FLAIR MRI.
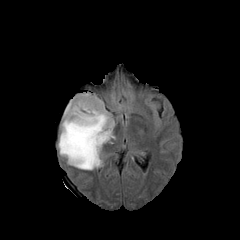
T1-weighted MRI.
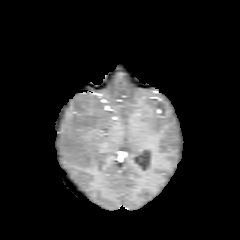
Post-contrast T1-weighted MR image.
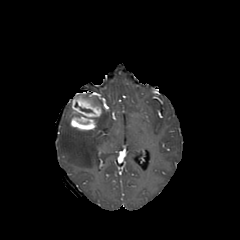
T2-weighted MR image.
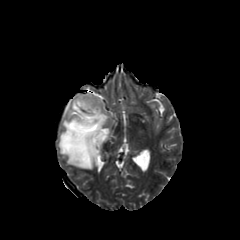
Brain.
Edema = x1=58, y1=104, x2=114, y2=169.
Enhancing tumor = x1=69, y1=94, x2=102, y2=129.